Field of view 404 mm wide, 1.50 mm slice spacing. CT image. 512x512 px.

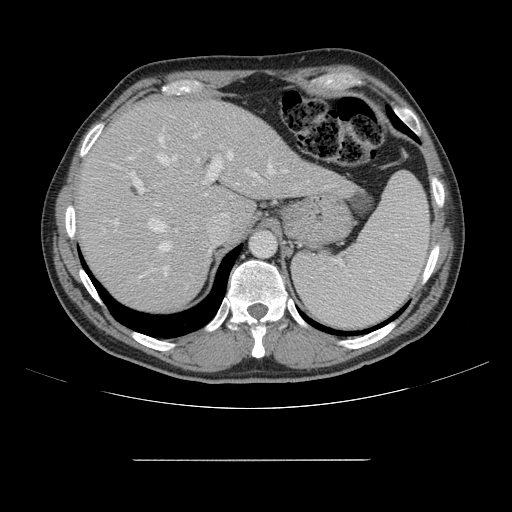

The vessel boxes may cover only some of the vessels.
15 hepatic vessel regions appear at region(130, 172, 145, 193); region(159, 243, 169, 251); region(103, 228, 105, 231); region(149, 219, 165, 231); region(268, 159, 274, 173); region(228, 152, 232, 159); region(162, 266, 169, 276); region(194, 133, 199, 137); region(115, 219, 117, 224); region(197, 158, 199, 160); region(141, 268, 157, 276); region(203, 156, 221, 183); region(245, 168, 257, 175); region(175, 229, 176, 231); region(282, 170, 287, 172).